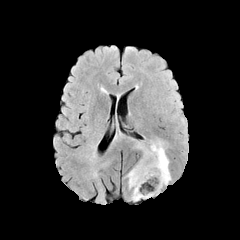
FLAIR MRI.
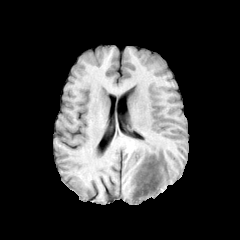
T1-weighted MRI of the same slice.
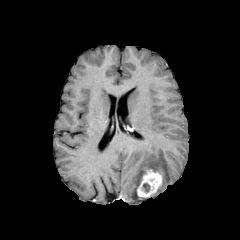
Post-contrast T1-weighted magnetic resonance of the same slice.
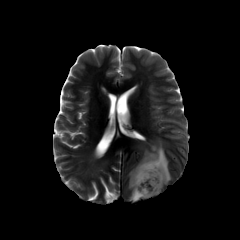
T2-weighted MRI.
Head
The edema lies within (127, 142, 171, 201). The enhancing tumor lies within (137, 167, 163, 197).